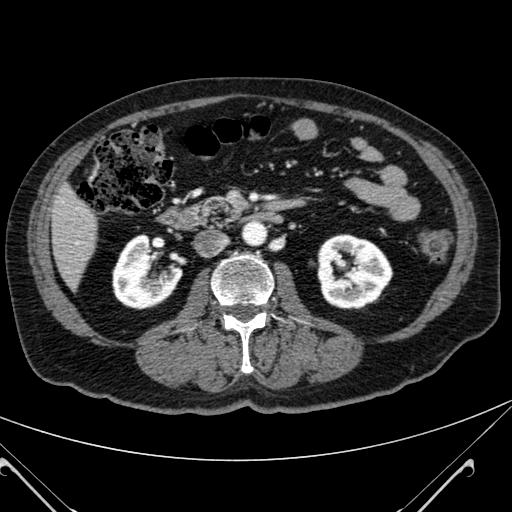

CT, Image size 512x512
<segmentation>
  <kidney>319 235 391 307, 113 236 180 307</kidney>
  <liver>51 187 95 289</liver>
</segmentation>